Computed tomography 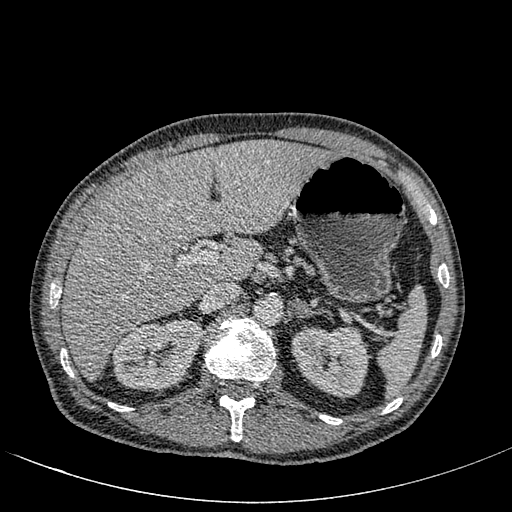

The liver is at [62, 140, 332, 380]. The focal liver lesion is located at [154, 168, 167, 179]. 2 kidney regions appear at [292, 327, 367, 396], [113, 320, 202, 389].